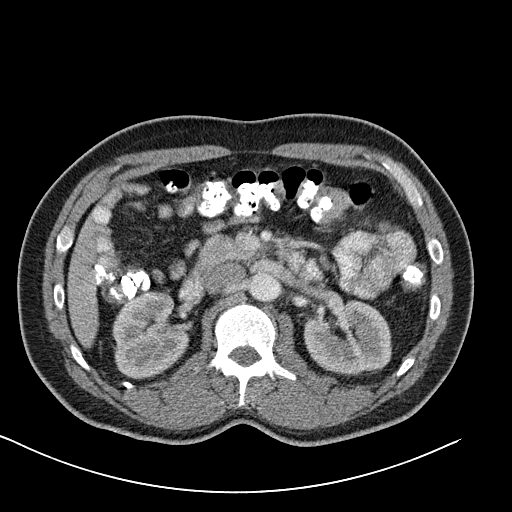
512x512 | CT
The colon tumor appears at <bbox>322, 187, 349, 223</bbox>.